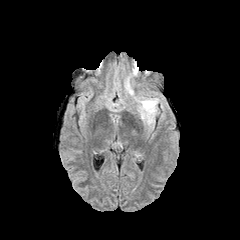
FLAIR MRI.
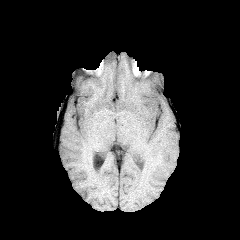
T1-weighted MR image.
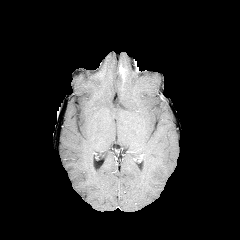
Post-contrast T1-weighted MR.
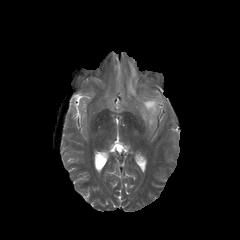
Same slice, T2-weighted MRI.
edema: bbox=[125, 82, 159, 127]